Slice 159/192 | Liver | CT

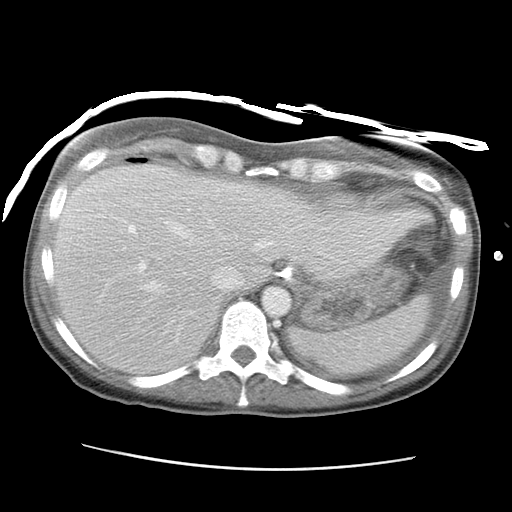
* liver: <bbox>51, 164, 428, 374</bbox>